Head, Field of view 240 mm wide, 1.00 mm slice spacing
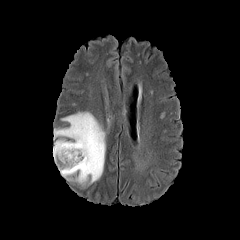
FLAIR MR.
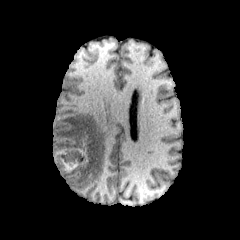
Same slice, T1-weighted magnetic resonance.
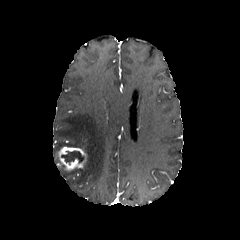
Post-contrast T1-weighted MR image of the same slice.
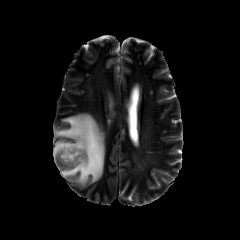
Same slice, T2-weighted MR.
Annotated regions:
• non-enhancing tumor core: (x1=61, y1=150, x2=83, y2=162), (x1=54, y1=152, x2=64, y2=172)
• edema: (x1=53, y1=112, x2=106, y2=190)
• enhancing tumor: (x1=58, y1=147, x2=86, y2=171)